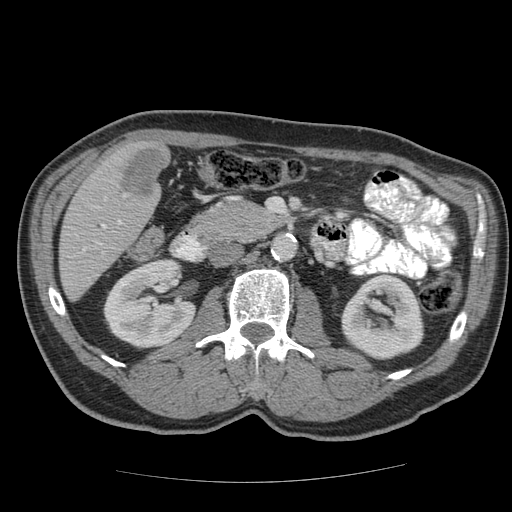 512x512. Liver. Computed tomography.

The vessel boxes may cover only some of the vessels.
The liver tumor is located at bbox=[121, 147, 167, 195]. 3 hepatic vessel regions are bounded by bbox=[102, 225, 105, 228]; bbox=[123, 194, 126, 197]; bbox=[83, 249, 84, 251].